Brain; Slice 57/155; 240x240 px
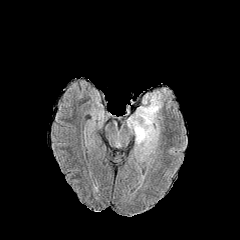
FLAIR magnetic resonance.
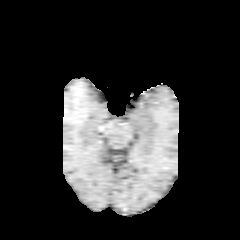
T1-weighted MRI.
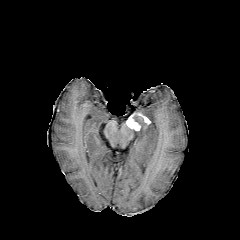
Post-contrast T1-weighted MR.
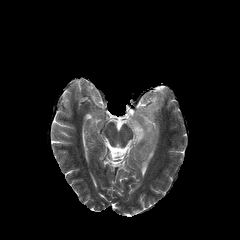
T2-weighted MR.
Annotated regions:
- edema: rect(132, 90, 163, 162)
- enhancing tumor: rect(126, 111, 151, 132)